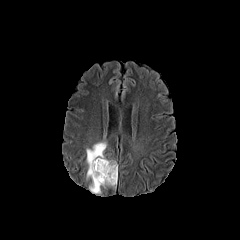
FLAIR magnetic resonance.
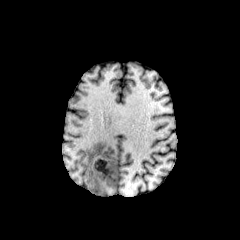
T1-weighted MR.
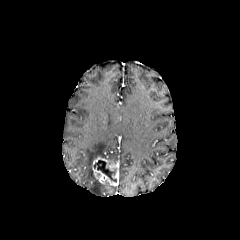
Same slice, post-contrast T1-weighted MRI.
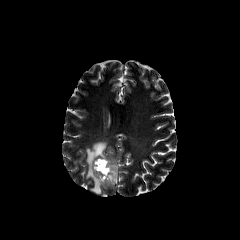
T2-weighted magnetic resonance.
The edema is at [85, 141, 107, 193]. The enhancing tumor appears at [92, 157, 117, 185]. The non-enhancing tumor core is bounded by [93, 160, 116, 182].